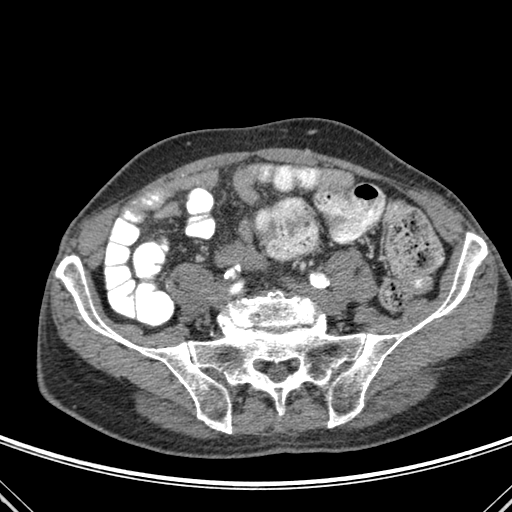
Image size 512x512; CT scan slice
{
  "bone": [
    "bbox=[55, 232, 487, 433]"
  ]
}